Brain | Slice 96 of 155
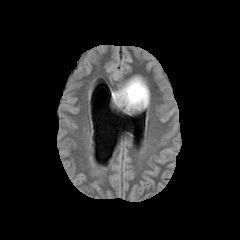
FLAIR MR.
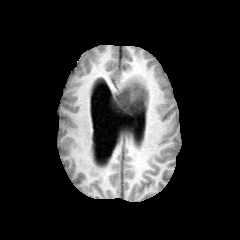
Same slice, T1-weighted MRI.
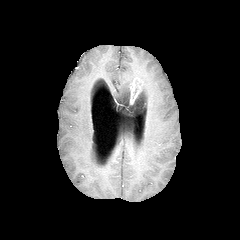
Post-contrast T1-weighted MR image of the same slice.
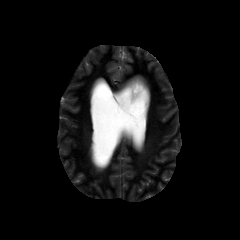
Same slice, T2-weighted magnetic resonance.
{
  "enhancing_tumor": [
    "(127, 78, 144, 105)"
  ],
  "non-enhancing_tumor_core": [
    "(111, 89, 146, 115)"
  ],
  "edema": [
    "(110, 74, 152, 109)"
  ]
}